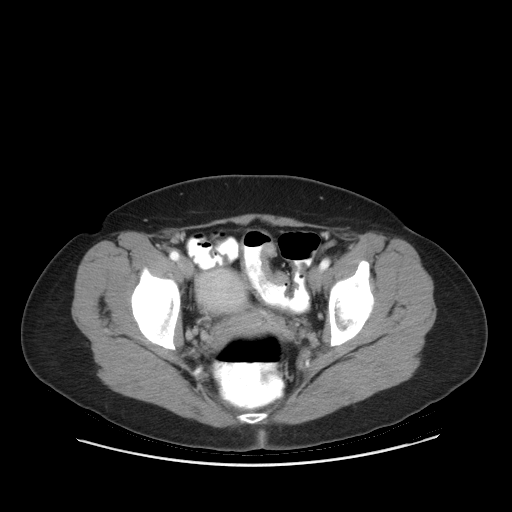
512x512 px; Computed tomography
Colon tumor — region(260, 244, 298, 298); region(300, 263, 307, 275).